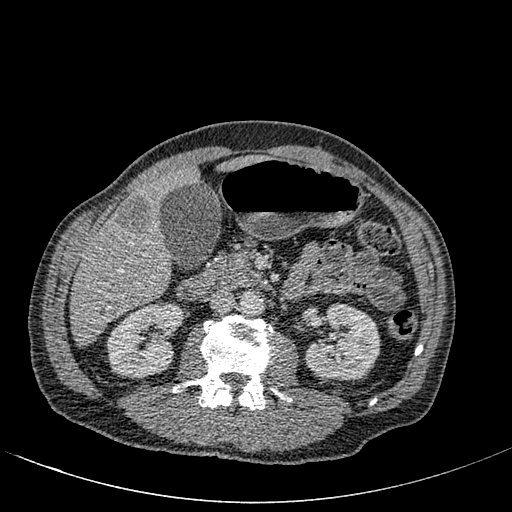

CT image. Liver. Kidney: bounding box [302, 303, 379, 379], [107, 304, 183, 377].
Liver: bounding box [220, 155, 265, 170], [71, 166, 198, 345].
Focal liver lesion: bounding box [114, 196, 153, 234].